512x512 | CT
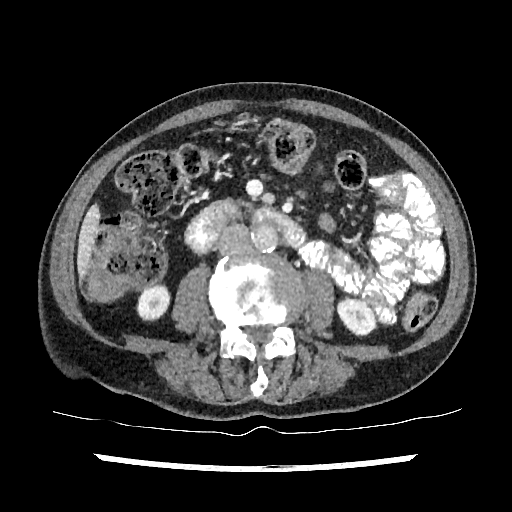
The liver is at bbox=[77, 205, 99, 273]. 2 kidney regions are bounded by bbox=[338, 300, 373, 334]; bbox=[139, 288, 168, 316].